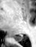

Hippocampus, MRI

The posterior hippocampus is at (x1=12, y1=34, x2=22, y2=41).